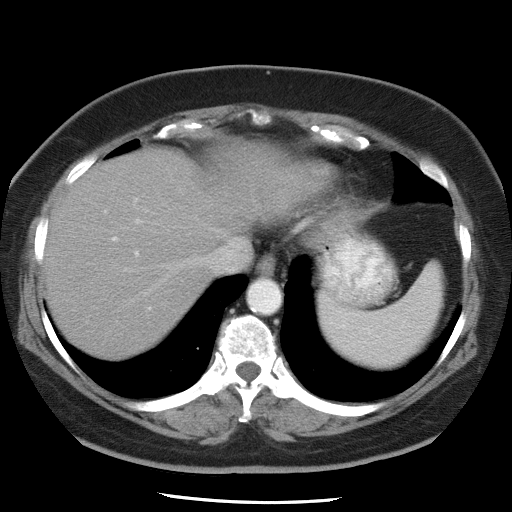
Computed tomography | Liver

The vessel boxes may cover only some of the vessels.
Hepatic vessel: bounding box rect(113, 237, 116, 239); rect(202, 224, 207, 226); rect(193, 216, 198, 220); rect(208, 227, 225, 235); rect(181, 227, 184, 227); rect(154, 223, 159, 224); rect(110, 238, 247, 295).